CT image; Abdomen
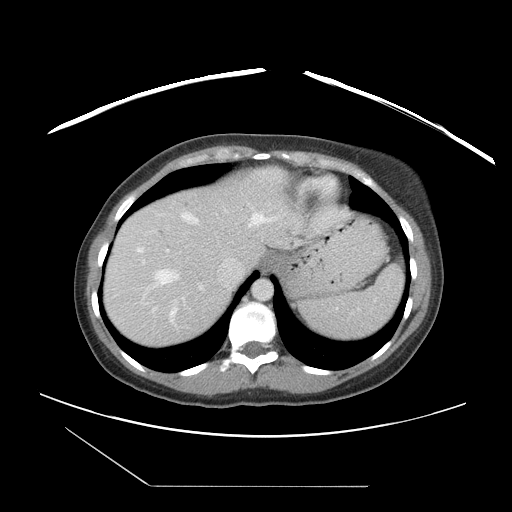
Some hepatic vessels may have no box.
Hepatic vessel: 182,212,197,223; 142,287,149,304; 174,300,175,302; 169,306,176,325; 155,269,178,285; 150,231,156,232; 218,258,242,288; 248,212,275,226; 182,298,184,300; 137,248,143,251; 166,249,168,251.